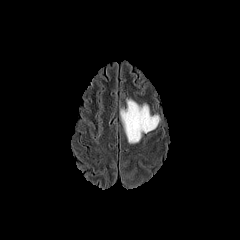
FLAIR MR.
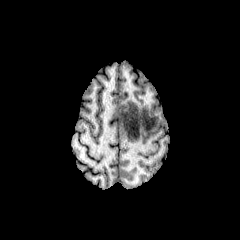
T1-weighted MR.
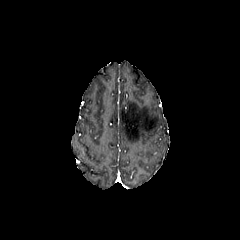
Same slice, post-contrast T1-weighted MR image.
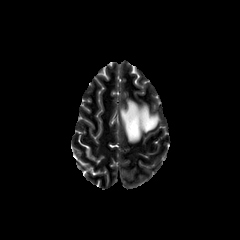
T2-weighted MR.
{"edema": [{"x1": 120, "y1": 99, "x2": 158, "y2": 143}]}